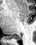
Medial temporal lobe, MRI

posterior_hippocampus:
  - l=12, t=34, r=20, b=39